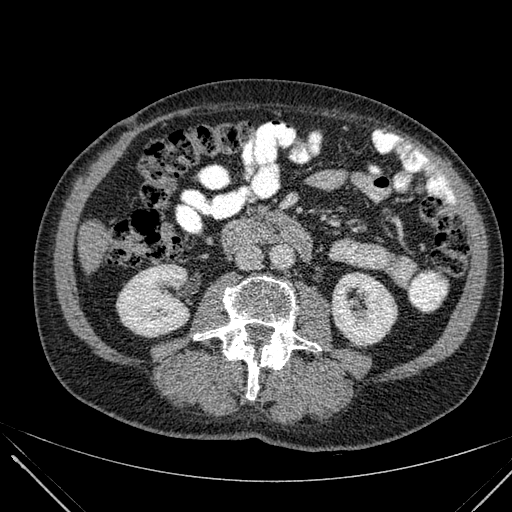

CT scan slice; Abdomen

Kidney at <bbox>332, 273, 396, 344</bbox>, <bbox>117, 265, 188, 336</bbox>.
Liver at <bbox>78, 219, 112, 270</bbox>.